38x49 px; Magnetic resonance; Hippocampus 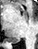
posterior hippocampus: box(11, 38, 19, 42)